Image size 512x512; Abdomen; CT 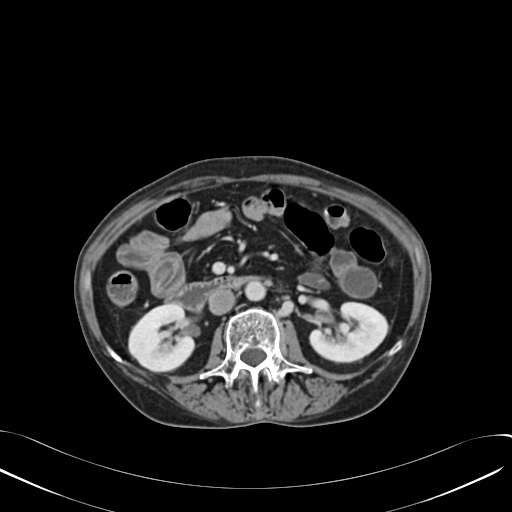
Kidney: (310,303,386,360), (129,305,193,370).